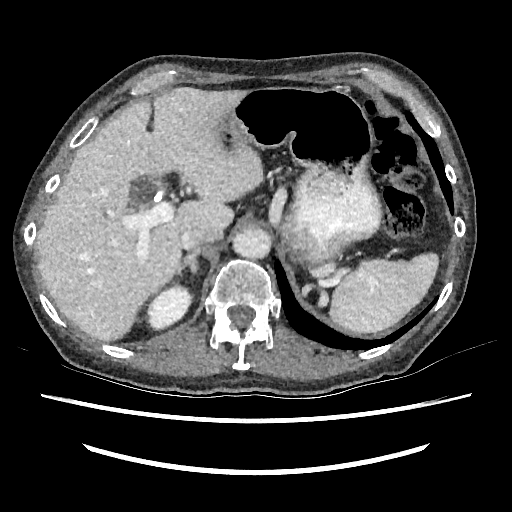

CT | Liver
{
  "liver": [
    "x1=36, y1=89, x2=262, y2=339"
  ],
  "kidney": [
    "x1=148, y1=288, x2=189, y2=327"
  ]
}